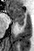 MR | Medial temporal lobe | 34x51 px

Anterior hippocampus = {"x1": 9, "y1": 6, "x2": 24, "y2": 19}.
Posterior hippocampus = {"x1": 16, "y1": 20, "x2": 24, "y2": 25}.